Image width 358 mm. CT slice. Slice index 477. Image size 512x512.

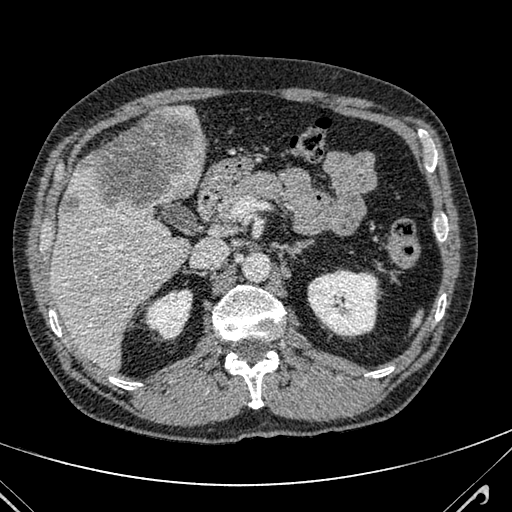

Liver lesion: {"x1": 60, "y1": 191, "x2": 77, "y2": 211}, {"x1": 81, "y1": 109, "x2": 205, "y2": 208}.
Liver: {"x1": 52, "y1": 157, "x2": 205, "y2": 371}, {"x1": 167, "y1": 107, "x2": 206, "y2": 147}.